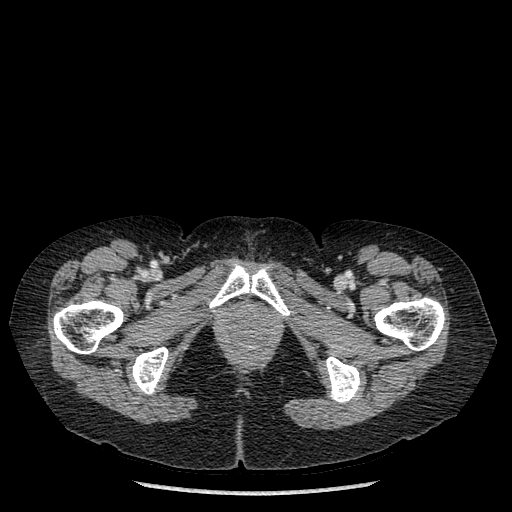
Image size 512x512 | CT
Bone: bounding box (131, 347, 168, 394), (53, 299, 123, 353), (325, 356, 360, 402), (374, 297, 445, 350), (209, 262, 290, 317).